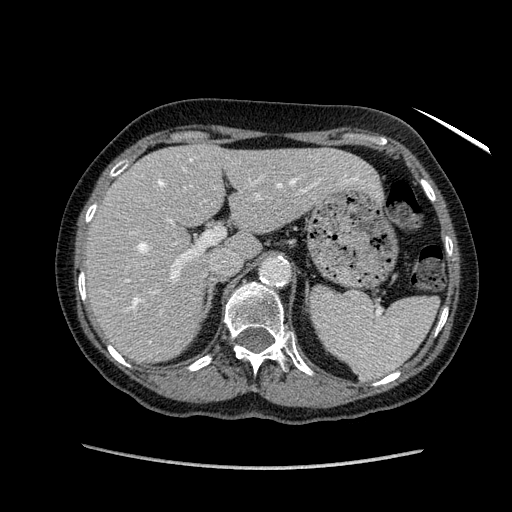

CT slice | Image size 512x512

{"liver": ["[85,145,376,361]"]}